FLAIR MR.
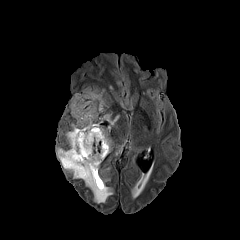
T1-weighted MRI.
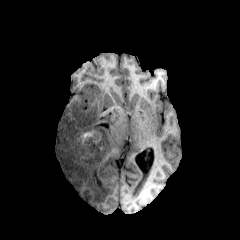
Post-contrast T1-weighted MRI.
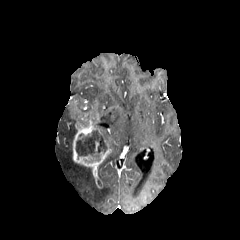
T2-weighted magnetic resonance.
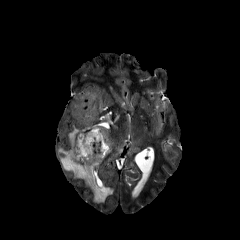
The enhancing tumor is at {"x1": 69, "y1": 99, "x2": 116, "y2": 170}. 4 edema regions are located at {"x1": 65, "y1": 129, "x2": 72, "y2": 147}, {"x1": 55, "y1": 146, "x2": 113, "y2": 203}, {"x1": 73, "y1": 89, "x2": 108, "y2": 113}, {"x1": 101, "y1": 112, "x2": 119, "y2": 127}. The non-enhancing tumor core is bounded by {"x1": 76, "y1": 130, "x2": 106, "y2": 155}.